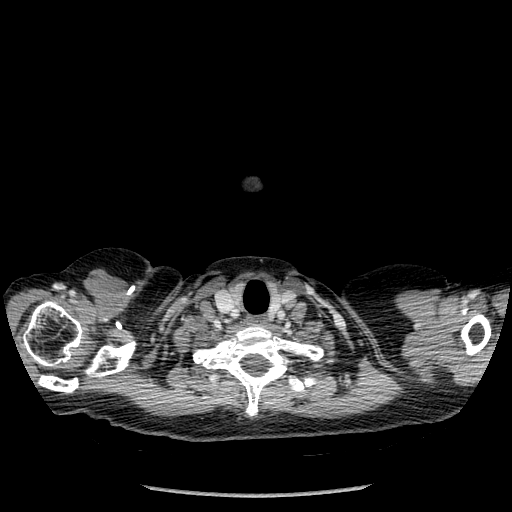 CT image; Image size 512x512
5 bone regions are bounded by (x1=461, y1=313, x2=490, y2=355), (x1=23, y1=301, x2=84, y2=366), (x1=85, y1=341, x2=136, y2=377), (x1=38, y1=375, x2=78, y2=392), (x1=193, y1=324, x2=332, y2=415).